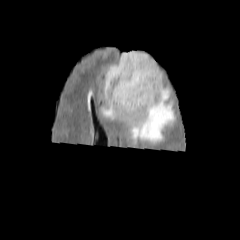
FLAIR MR image.
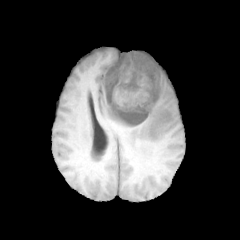
T1-weighted magnetic resonance of the same slice.
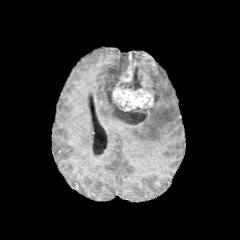
Same slice, post-contrast T1-weighted MR image.
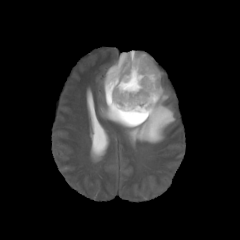
T2-weighted magnetic resonance.
Image size 240x240.
{"edema": ["[x1=99, y1=85, x2=175, y2=147]", "[x1=154, y1=61, x2=163, y2=82]"], "enhancing_tumor": ["[x1=112, y1=52, x2=154, y2=110]"], "non-enhancing_tumor_core": ["[x1=118, y1=51, x2=162, y2=105]", "[x1=104, y1=53, x2=150, y2=125]"]}